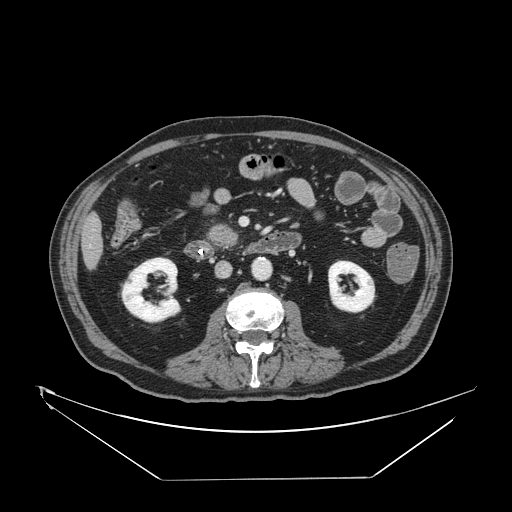

CT scan slice, Image size 512x512

Pancreas: bounding box 203, 221, 240, 252.
Pancreatic tumor: bounding box 209, 225, 237, 246.